FLAIR MRI.
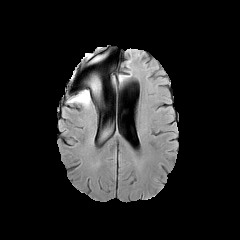
T1-weighted MR.
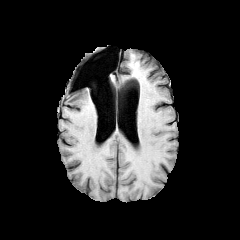
Post-contrast T1-weighted MRI.
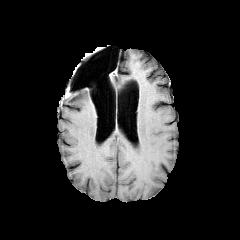
T2-weighted magnetic resonance.
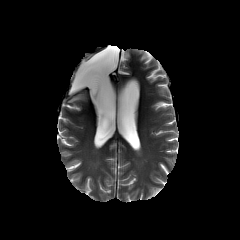
Image size 240x240
Edema at x1=90, y1=74, x2=101, y2=99; x1=90, y1=56, x2=101, y2=62; x1=68, y1=91, x2=91, y2=106.